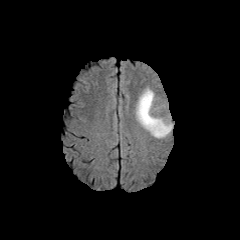
FLAIR MRI.
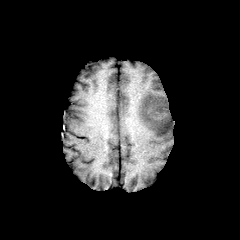
T1-weighted MR of the same slice.
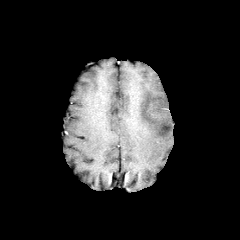
Post-contrast T1-weighted MR image.
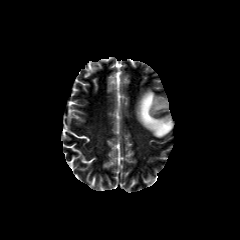
Same slice, T2-weighted MRI.
Brain
Edema: bounding box 135 88 172 138.